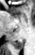
MRI
<segmentation>
  <posterior_hippocampus>rect(13, 39, 22, 49)</posterior_hippocampus>
</segmentation>